CT. Image size 512x512.

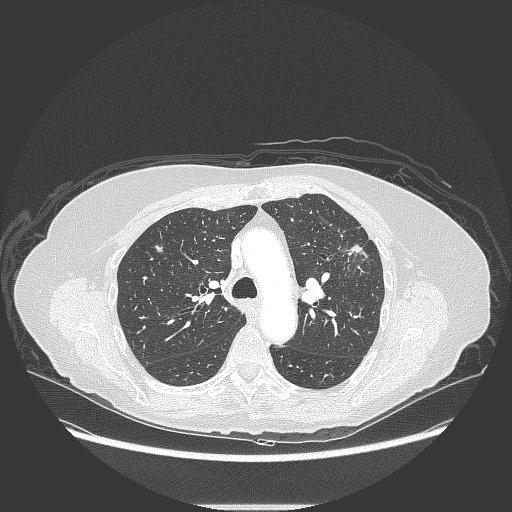 <segmentation>
  <lung_tumor>bbox(340, 242, 367, 261)</lung_tumor>
</segmentation>